Field of view 373x373 mm. CT slice.

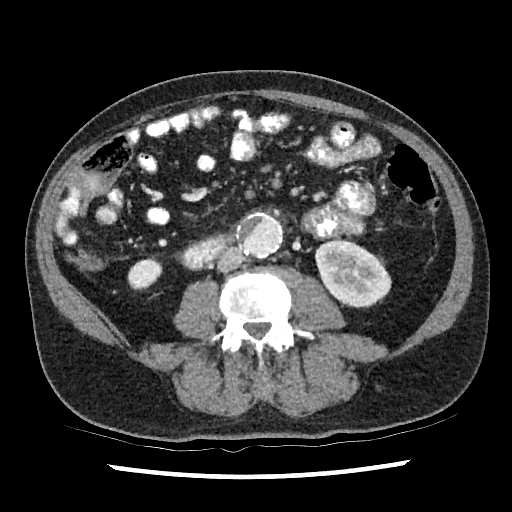
2 kidney regions are located at 129, 260, 161, 288; 317, 241, 390, 306.